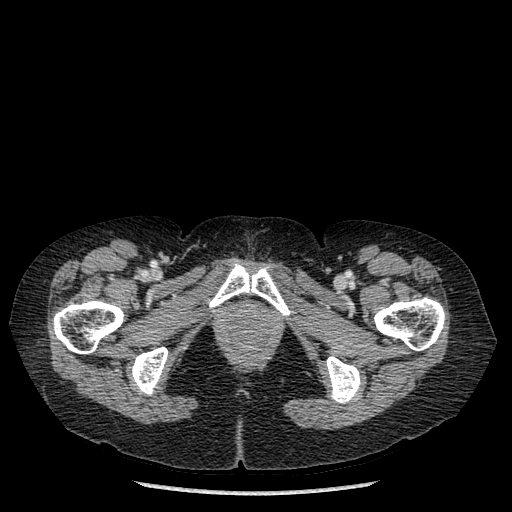
CT image
Bone — {"x1": 130, "y1": 347, "x2": 168, "y2": 395}, {"x1": 209, "y1": 261, "x2": 290, "y2": 316}, {"x1": 374, "y1": 297, "x2": 445, "y2": 350}, {"x1": 53, "y1": 300, "x2": 123, "y2": 353}, {"x1": 326, "y1": 356, "x2": 361, "y2": 403}.